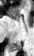
MR image | Medial temporal lobe
Annotated regions:
- posterior hippocampus: box(12, 42, 21, 49)